Brain.
FLAIR MRI.
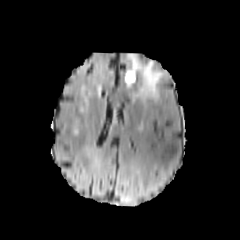
T1-weighted MR.
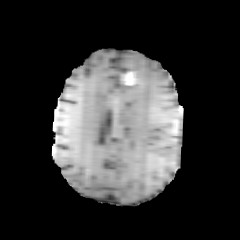
Post-contrast T1-weighted MRI.
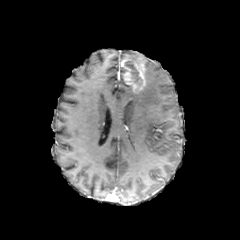
T2-weighted MR image.
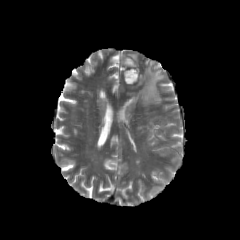
The non-enhancing tumor core is located at {"x1": 125, "y1": 61, "x2": 143, "y2": 86}. 2 edema regions appear at {"x1": 125, "y1": 52, "x2": 140, "y2": 62}, {"x1": 126, "y1": 61, "x2": 165, "y2": 106}. The enhancing tumor is at {"x1": 121, "y1": 57, "x2": 146, "y2": 91}.